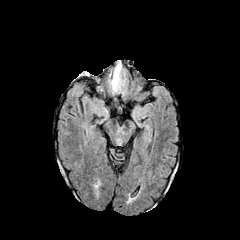
FLAIR MRI.
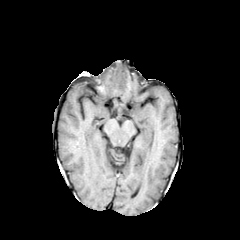
T1-weighted MR image.
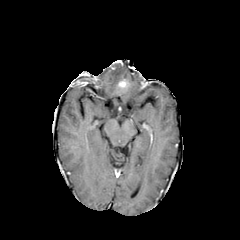
Post-contrast T1-weighted MRI of the same slice.
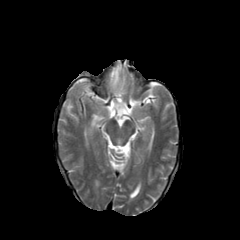
T2-weighted magnetic resonance.
Image size 240x240
Annotated regions:
* edema: [x1=106, y1=60, x2=126, y2=93]
* enhancing tumor: [x1=117, y1=80, x2=126, y2=89]
* non-enhancing tumor core: [x1=114, y1=77, x2=125, y2=91]